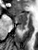

38x50 px, MRI, Medial temporal lobe
Annotated regions:
- anterior hippocampus: (14,13,27,24)
- posterior hippocampus: (17,25,25,30)